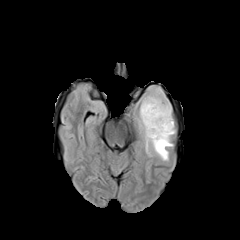
FLAIR MRI.
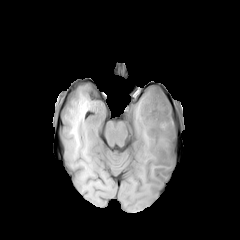
T1-weighted MR.
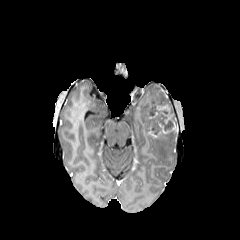
Post-contrast T1-weighted MR.
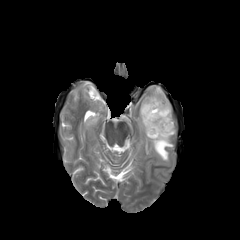
T2-weighted magnetic resonance.
Brain.
Non-enhancing tumor core: <box>143,85,176,138</box>.
Edema: <box>133,85,176,164</box>.